512x512; Abdomen; CT scan slice
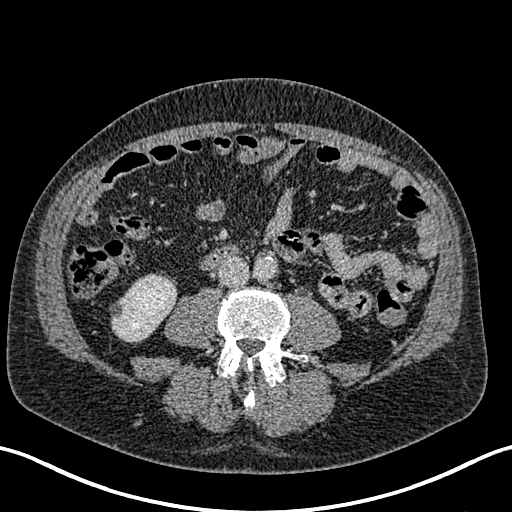
Kidney = [x1=110, y1=276, x2=174, y2=341].